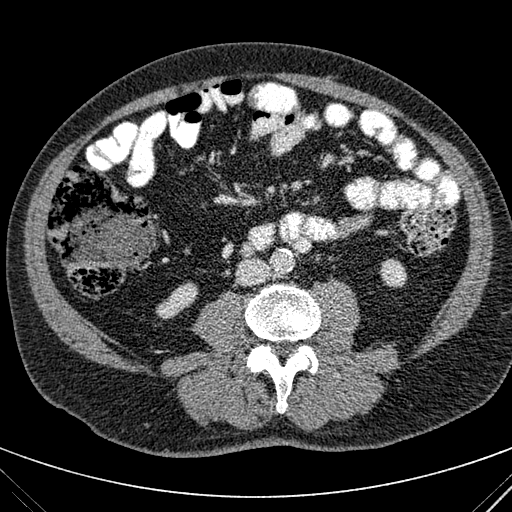

CT scan slice | 512x512 px

2 kidney regions appear at x1=380, y1=259, x2=406, y2=286; x1=156, y1=283, x2=197, y2=318.